Field of view 385x385 mm, CT image, Abdomen
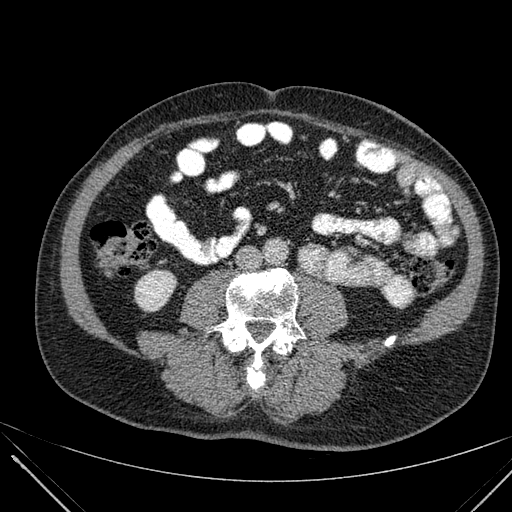
Segmented structures:
• kidney: 135,271,175,310